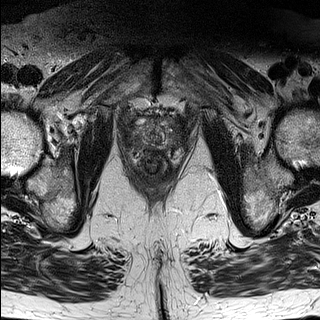
T2-weighted MR.
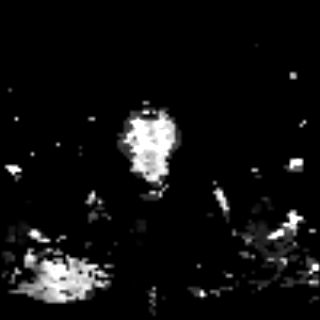
ADC MR image.
Prostate.
Segmented structures:
• prostate: [x1=125, y1=117, x2=186, y2=153]